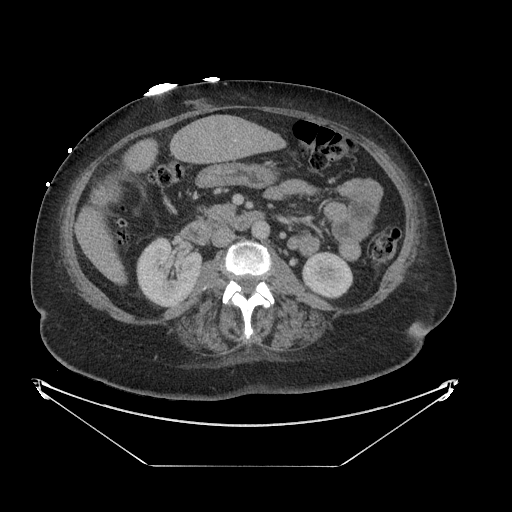
CT slice, 512x512

<segmentation>
  <pancreas><box>208,205,234,223</box></pancreas>
</segmentation>